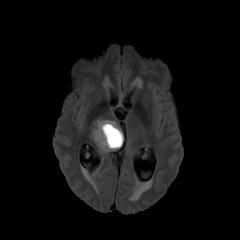
FLAIR magnetic resonance.
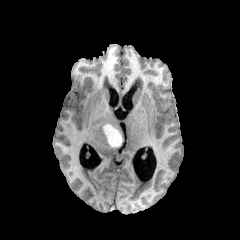
T1-weighted MR image of the same slice.
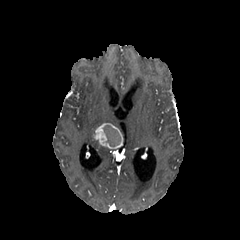
Post-contrast T1-weighted MRI.
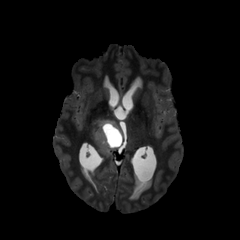
Same slice, T2-weighted MR.
Brain
Edema — box=[90, 119, 118, 153].
Non-enhancing tumor core — box=[102, 125, 121, 147].
Enhancing tumor — box=[94, 123, 123, 150].